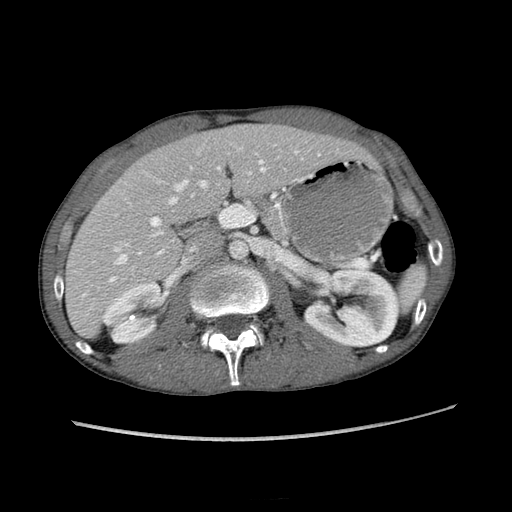

CT

Kidney = [103, 284, 158, 319], [113, 319, 153, 342], [305, 269, 397, 345].
Liver = [65, 122, 372, 337].